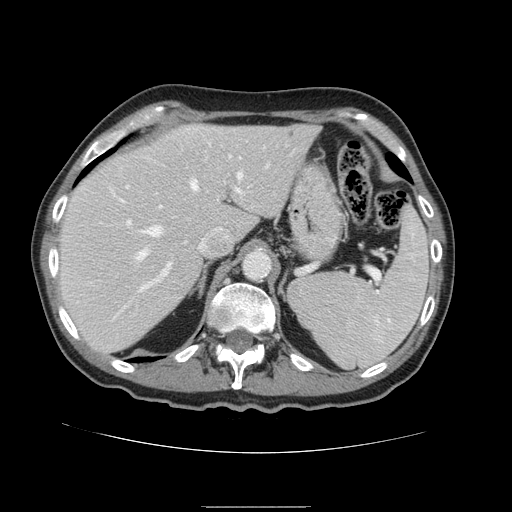
CT slice
Spleen: 288 208 428 368.